FLAIR MR image.
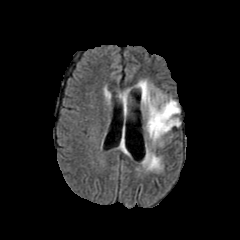
T1-weighted MR.
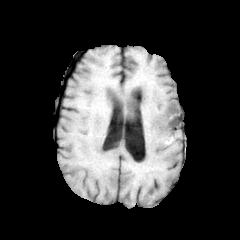
Post-contrast T1-weighted MR.
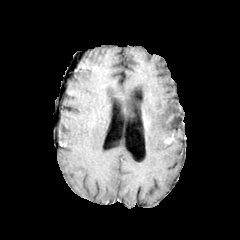
T2-weighted MRI.
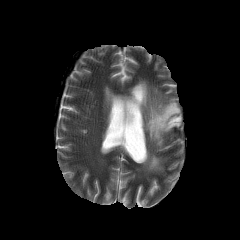
Brain. Image size 240x240.
3 edema regions appear at 121:88:130:115, 143:145:161:171, 135:80:180:147. The non-enhancing tumor core is bounded by 168:104:177:113.